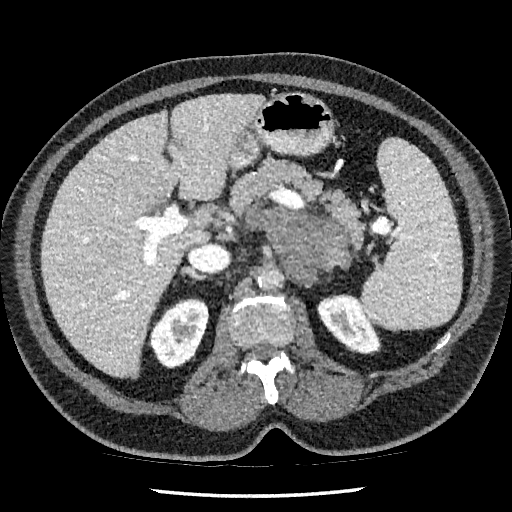
Liver, CT slice
{"hepatic_lesion": ["l=175, t=139, r=183, b=150"], "liver": ["l=43, t=95, r=264, b=376"], "kidney": ["l=318, t=296, r=379, b=352", "l=151, t=300, r=207, b=366"]}